CT; 512x512 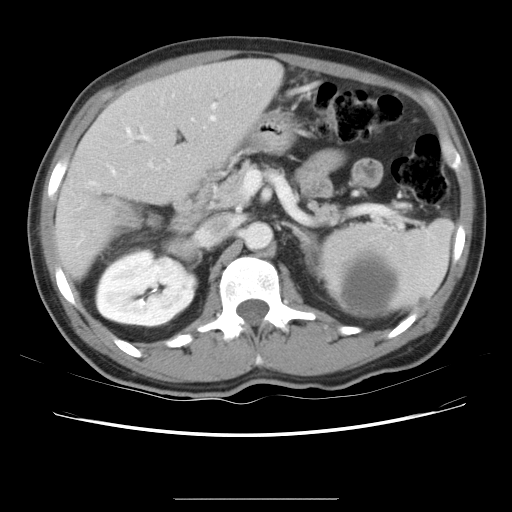
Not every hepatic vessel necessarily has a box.
Segmented structures:
• hepatic vessel: [148, 161, 154, 167], [88, 181, 95, 185], [191, 118, 193, 120], [210, 114, 214, 120], [211, 103, 215, 108], [108, 165, 115, 173], [126, 127, 148, 139]